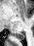
34x46, MR image, Medial temporal lobe

Posterior hippocampus: bounding box (16,33,24,40).